Field of view 240x240 mm. 240x240 px.
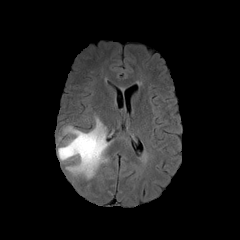
FLAIR MRI.
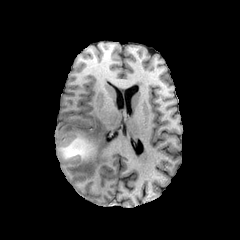
T1-weighted MRI.
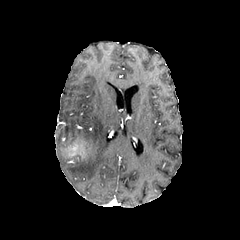
Post-contrast T1-weighted MRI.
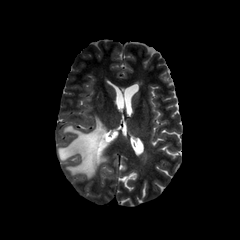
T2-weighted magnetic resonance.
Non-enhancing tumor core: bounding box (left=67, top=141, right=90, bottom=155).
Edema: bounding box (left=62, top=117, right=113, bottom=178), (left=58, top=146, right=71, bottom=160).